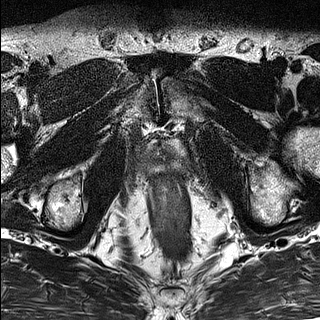
T2-weighted magnetic resonance.
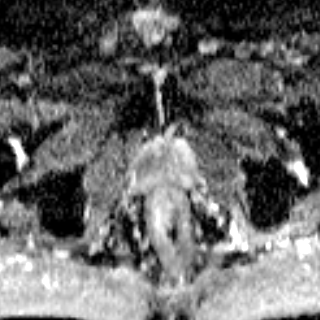
ADC magnetic resonance of the same slice.
* prostate peripheral zone: (139,141,190,177)
* prostate transition zone: (148,141,172,167)